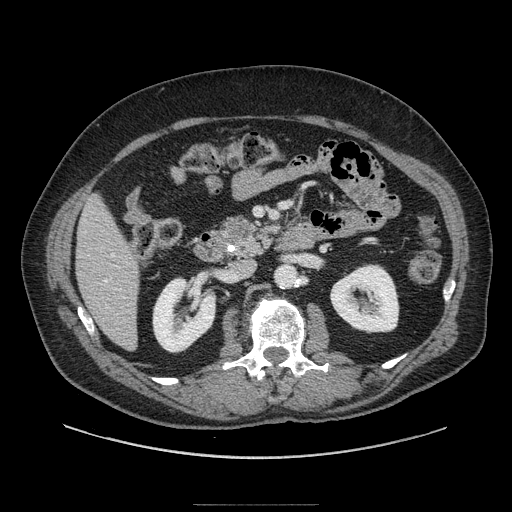

CT image | Abdomen
pancreatic_tumor:
  - (x1=227, y1=217, x2=251, y2=239)
pancreas:
  - (x1=223, y1=222, x2=278, y2=256)